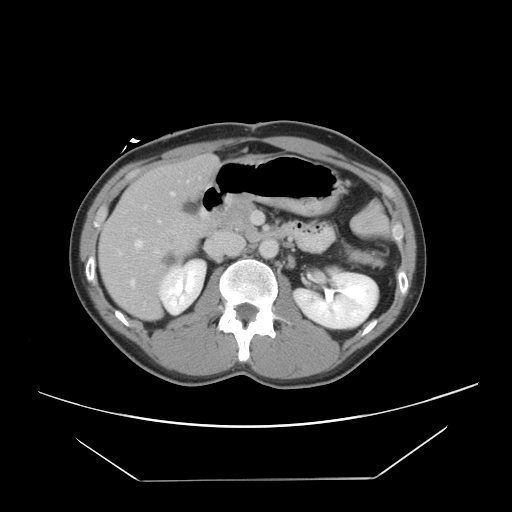

CT slice.

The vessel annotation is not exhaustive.
The liver tumor appears at [163,253,178,265]. 12 hepatic vessel regions appear at [117,249,121,255], [184,242,186,248], [130,279,135,287], [170,191,174,196], [154,248,159,252], [157,219,160,223], [133,227,137,230], [144,205,146,208], [170,267,175,270], [134,239,143,251], [143,302,145,304], [187,181,188,182].